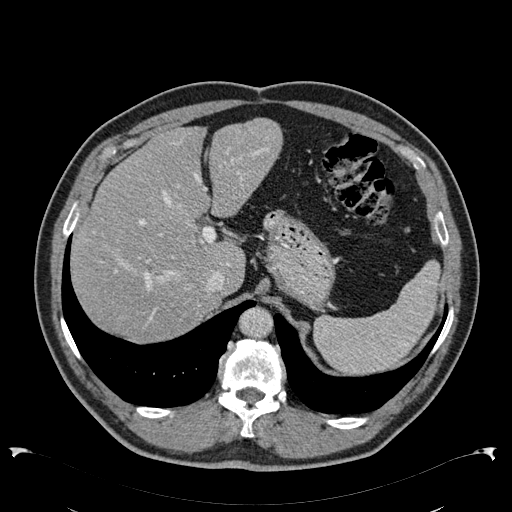
CT image
Liver — box=[72, 126, 245, 339]; box=[209, 119, 282, 217].